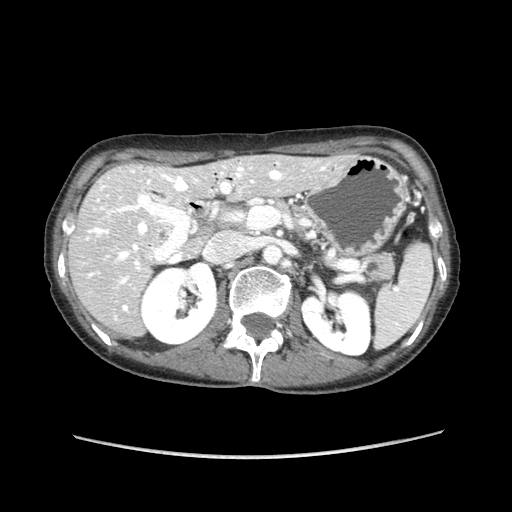
Abdomen | CT slice
* pancreas: (x1=362, y1=253, x2=393, y2=279)